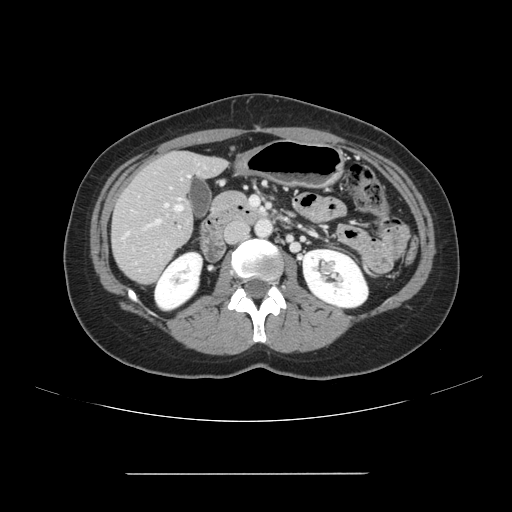 Liver. 512x512 px. CT slice. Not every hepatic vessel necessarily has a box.
Hepatic vessel at [154,220,159,223], [175,205,181,210], [126,233,128,235], [165,203,167,206], [179,198,180,200].